Image size 240x240
FLAIR MRI.
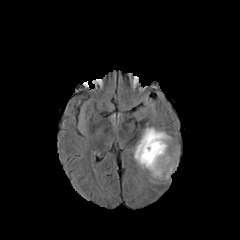
T1-weighted MR.
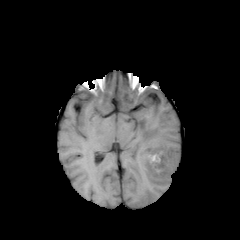
Post-contrast T1-weighted MR image.
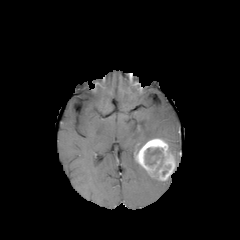
T2-weighted magnetic resonance.
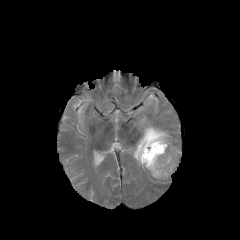
The edema appears at <box>128,123,179,157</box>. The enhancing tumor lies within <box>134,138,175,180</box>. 3 non-enhancing tumor core regions appear at <box>146,148,161,165</box>, <box>137,137,158,151</box>, <box>167,142,178,167</box>.